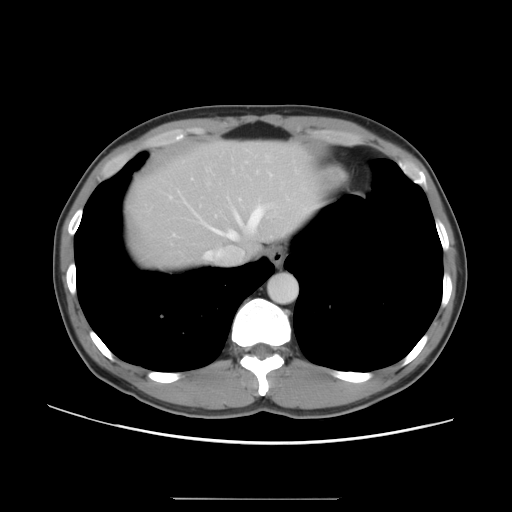

CT | Image size 512x512 | Abdomen

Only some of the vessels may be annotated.
[15/17] hepatic vessel: [239, 198, 241, 200], [270, 173, 271, 176], [285, 226, 290, 230], [256, 171, 258, 173], [302, 189, 304, 190], [204, 252, 210, 258], [230, 245, 232, 247], [169, 195, 172, 198], [303, 205, 314, 213], [179, 193, 239, 241], [296, 171, 298, 172], [286, 197, 288, 200], [266, 155, 270, 161], [263, 203, 276, 217], [232, 207, 259, 235]